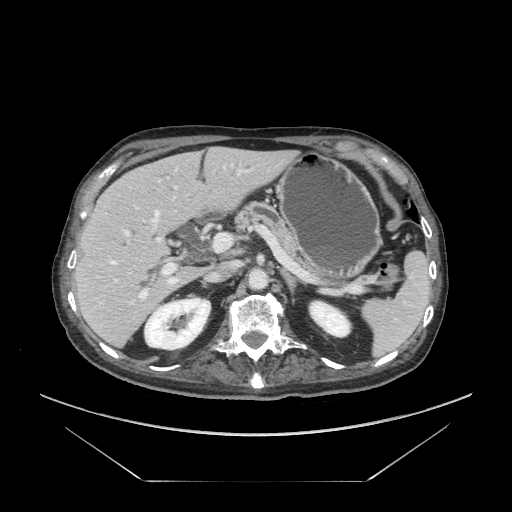 Image size 512x512 | CT scan slice

Segmented structures:
* pancreas: [236,202,316,271]